CT
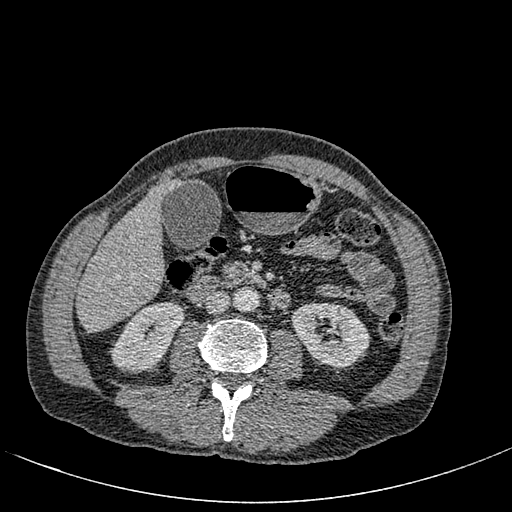

The liver appears at (77, 182, 178, 330). 2 kidney regions are located at (111, 302, 183, 371), (292, 303, 369, 367).